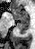 35x49 px, Magnetic resonance
posterior_hippocampus:
  - left=16, top=21, right=29, bottom=34
anterior_hippocampus:
  - left=12, top=8, right=28, bottom=20